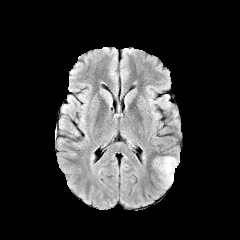
FLAIR MRI.
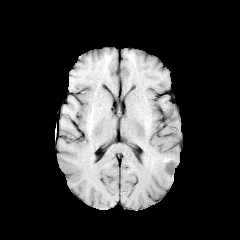
T1-weighted magnetic resonance.
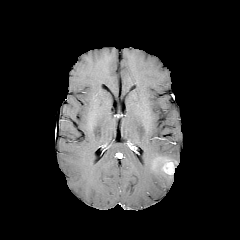
Same slice, post-contrast T1-weighted MR image.
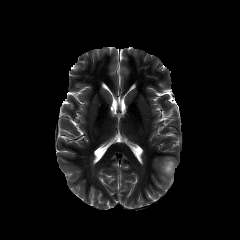
T2-weighted MRI.
Head
edema: 157,156,178,186 | enhancing tumor: 162,160,174,174